Slice 73 of 155
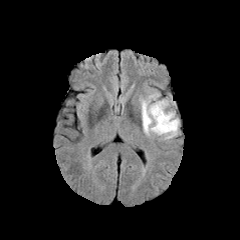
FLAIR magnetic resonance.
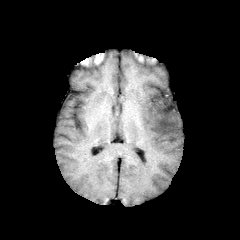
T1-weighted MR of the same slice.
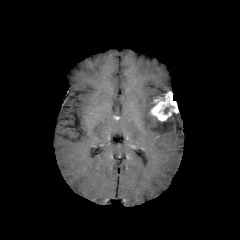
Post-contrast T1-weighted MRI.
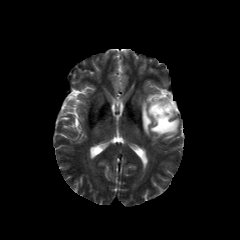
T2-weighted MRI.
• enhancing tumor: <bbox>149, 92, 178, 122</bbox>
• edema: <bbox>140, 92, 179, 139</bbox>